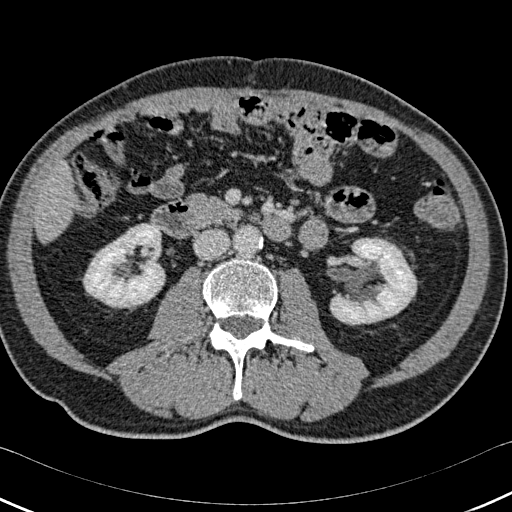
CT. The liver lies within box(35, 165, 74, 242). 2 kidney regions appear at box(331, 239, 415, 323); box(84, 224, 164, 306). The bone lies within box(203, 259, 313, 399).